Head, Slice index 85
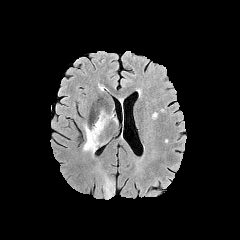
FLAIR magnetic resonance.
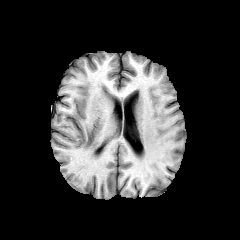
Same slice, T1-weighted MR image.
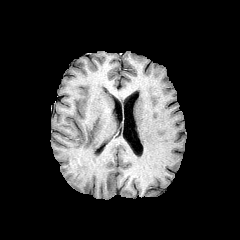
Post-contrast T1-weighted MR of the same slice.
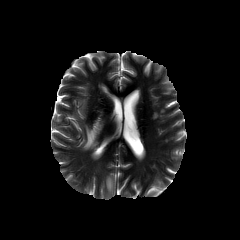
Same slice, T2-weighted MR.
Edema — 83,110,114,153.